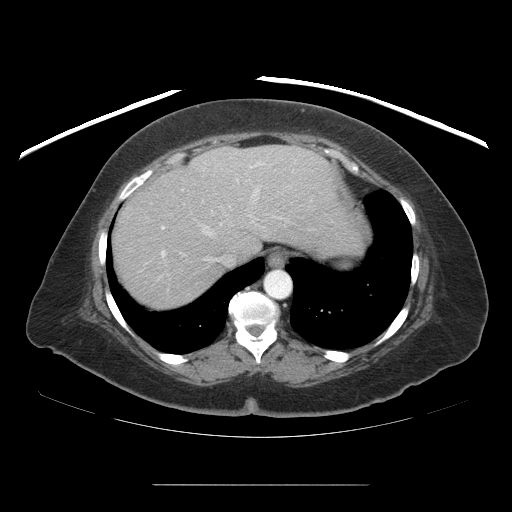 Liver, CT slice
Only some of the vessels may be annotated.
7 hepatic vessel regions are bounded by (left=251, top=185, right=262, bottom=203), (left=161, top=226, right=164, bottom=229), (left=201, top=225, right=213, bottom=235), (left=235, top=178, right=238, bottom=182), (left=249, top=215, right=251, bottom=216), (left=203, top=257, right=232, bottom=263), (left=161, top=250, right=165, bottom=256).